512x512; CT scan slice

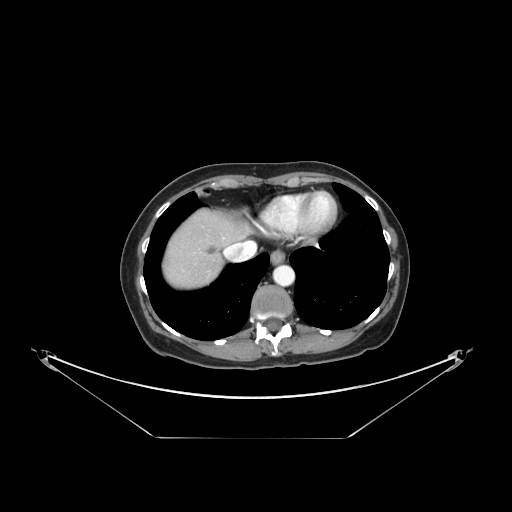
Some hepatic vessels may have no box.
Liver tumor at [x1=206, y1=245, x2=217, y2=257].